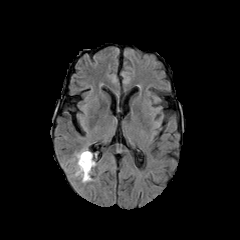
FLAIR MRI.
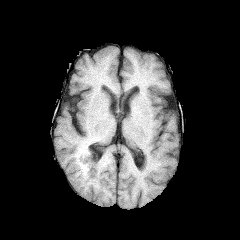
T1-weighted magnetic resonance.
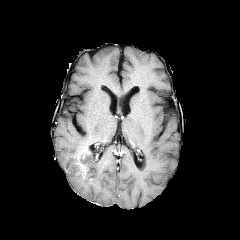
Post-contrast T1-weighted MR of the same slice.
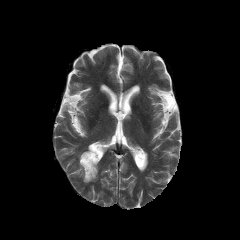
T2-weighted MR of the same slice.
Brain. 240x240 px.
Enhancing tumor: (78, 151, 90, 178).
Non-enhancing tumor core: (81, 150, 97, 180).
Edema: (69, 152, 99, 183).